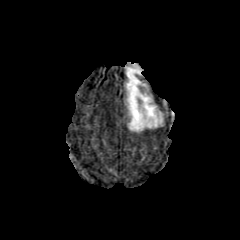
FLAIR magnetic resonance.
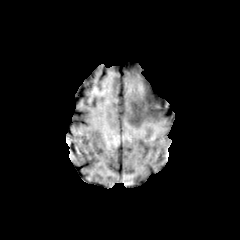
Same slice, T1-weighted MRI.
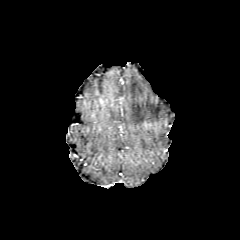
Same slice, post-contrast T1-weighted MRI.
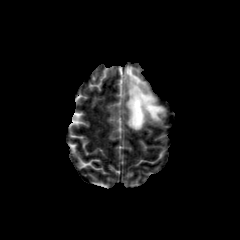
T2-weighted magnetic resonance of the same slice.
240x240 px, Brain
The edema is bounded by (x1=125, y1=66, x2=162, y2=131).